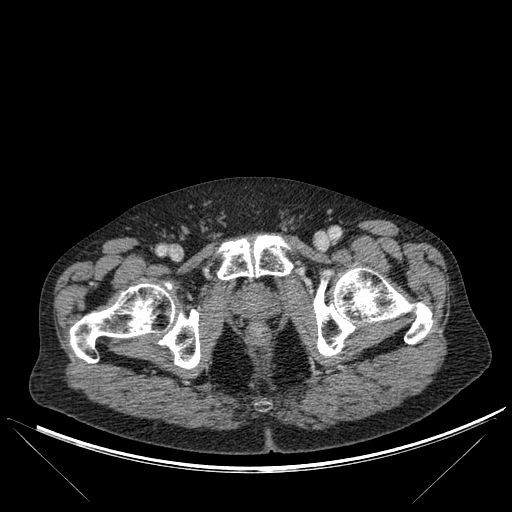

CT scan slice

Bone — [70, 283, 200, 368], [217, 235, 292, 279], [313, 268, 432, 356].